CT slice, Abdomen, Slice 336/845, Field of view 472x472 mm

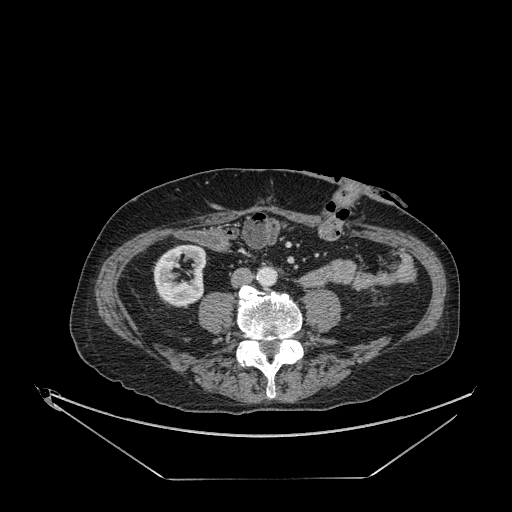 Segmented structures:
• kidney: l=154, t=245, r=205, b=306